CT image 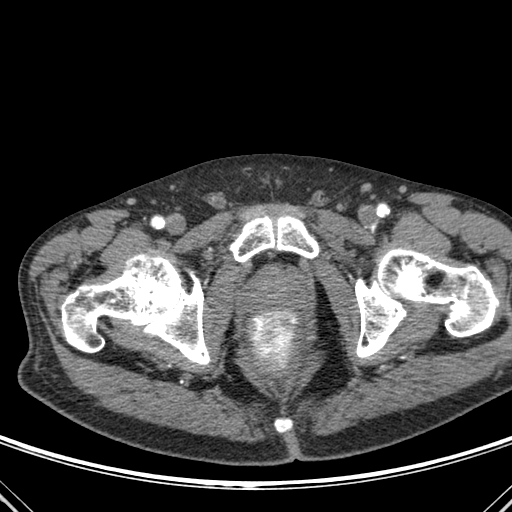

{
  "bone": [
    "x1=230, y1=215, x2=319, y2=262",
    "x1=355, y1=247, x2=499, y2=357",
    "x1=61, y1=251, x2=210, y2=364",
    "x1=275, y1=419, x2=291, y2=431"
  ]
}